Computed tomography, Image width 400 mm, Abdomen

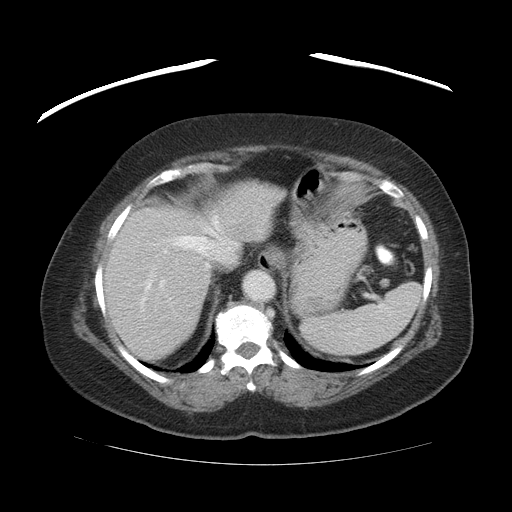 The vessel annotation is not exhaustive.
6 hepatic vessel regions appear at [178, 230, 233, 261], [164, 250, 166, 252], [160, 281, 163, 285], [200, 263, 209, 269], [146, 284, 149, 289], [213, 216, 217, 228].